CT slice.
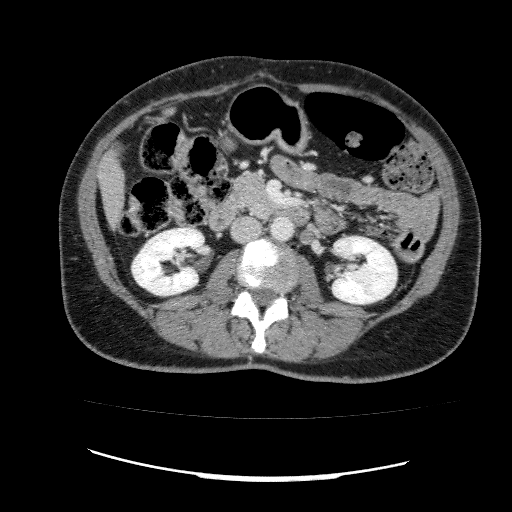
The liver lies within 99:143:124:228. 2 kidney regions are bounded by 132:228:203:295, 332:237:396:303.